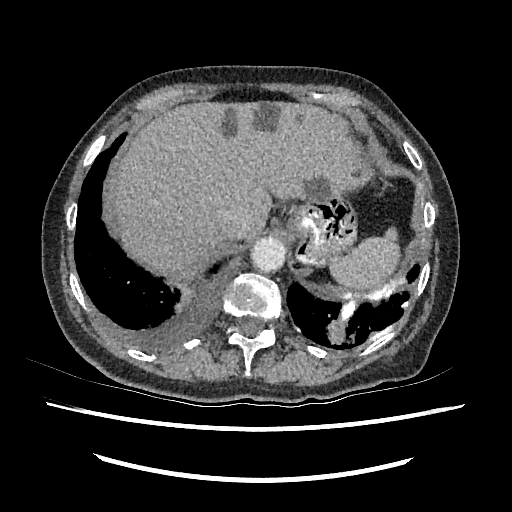

Abdomen | CT scan slice
Liver: bounding box x1=115, y1=103, x2=356, y2=272.
Liver lesion: bounding box x1=221, y1=108, x2=237, y2=138; x1=303, y1=177, x2=329, y2=198; x1=295, y1=115, x2=302, y2=123; x1=253, y1=103, x2=280, y2=129.